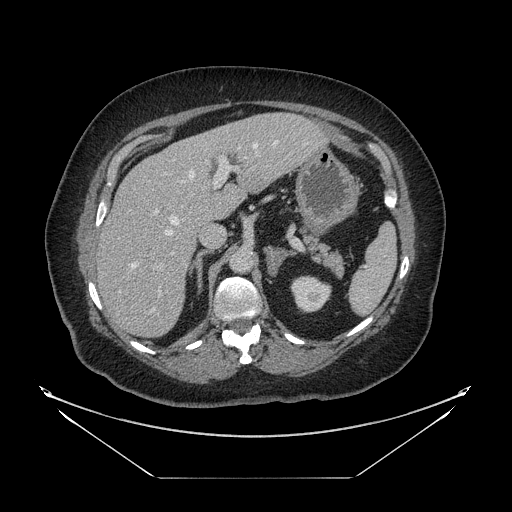
CT
The pancreas is at region(303, 228, 343, 277).